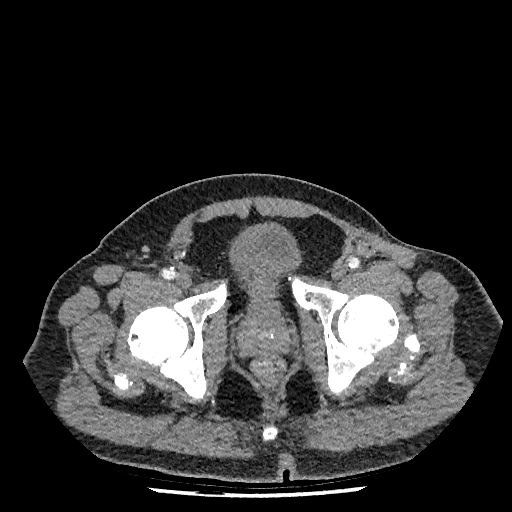

CT slice
urinary bladder: box=[227, 225, 301, 318]